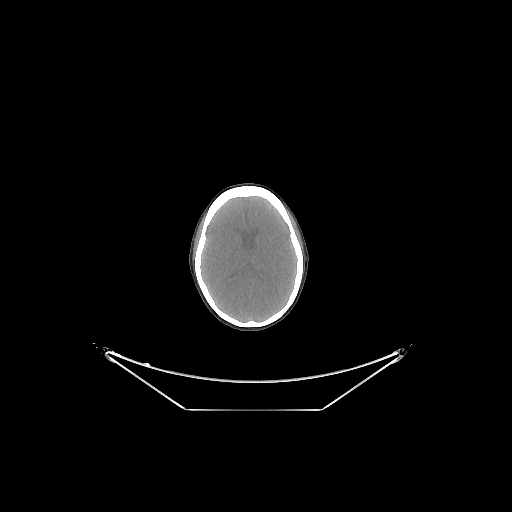 CT. Head.
The brain is bounded by 200:196:297:322.